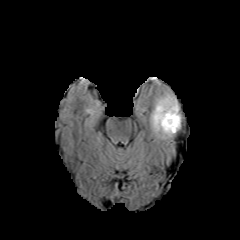
FLAIR magnetic resonance.
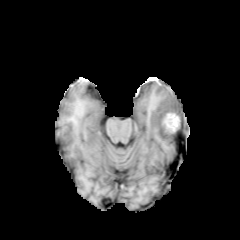
T1-weighted MR image of the same slice.
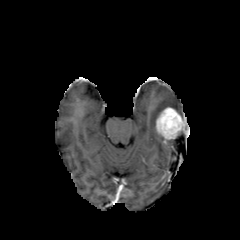
Post-contrast T1-weighted MR image of the same slice.
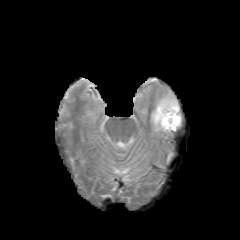
T2-weighted MR image.
Head
Edema — bbox=[150, 89, 181, 140].
Non-enhancing tumor core — bbox=[160, 113, 171, 131].
Enhancing tumor — bbox=[163, 113, 179, 130].